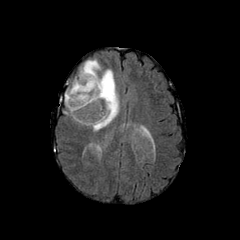
FLAIR MR.
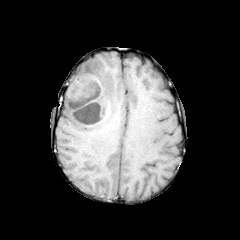
T1-weighted magnetic resonance.
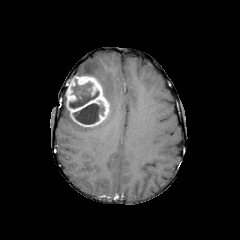
Post-contrast T1-weighted magnetic resonance.
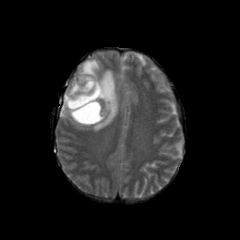
Same slice, T2-weighted MR image.
Head
Annotated regions:
- edema: (x1=78, y1=59, x2=118, y2=131)
- enhancing tumor: (x1=65, y1=76, x2=109, y2=126)
- non-enhancing tumor core: (x1=68, y1=81, x2=99, y2=108), (x1=73, y1=103, x2=104, y2=124)